Slice index 51
FLAIR magnetic resonance.
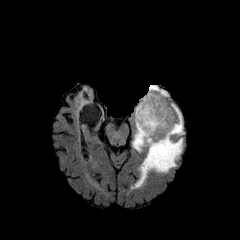
T1-weighted MR.
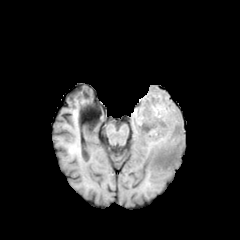
Post-contrast T1-weighted MR image.
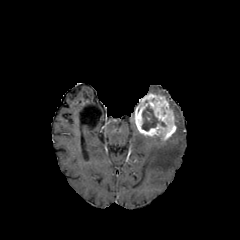
T2-weighted MR.
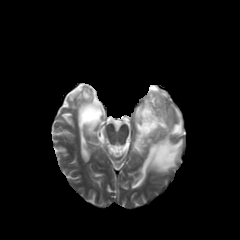
non-enhancing_tumor_core:
  - 142, 106, 158, 130
enhancing_tumor:
  - 134, 92, 176, 141
edema:
  - 131, 103, 184, 188
  - 149, 85, 168, 98